36x47. MR. Slice 28/41. Medial temporal lobe.
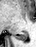

posterior hippocampus: (14,32,27,40)